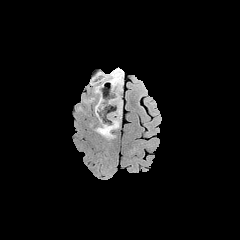
FLAIR MRI.
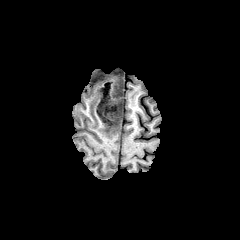
T1-weighted MRI.
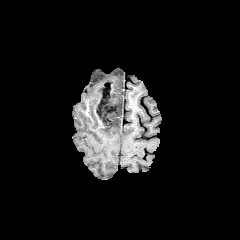
Post-contrast T1-weighted MR image of the same slice.
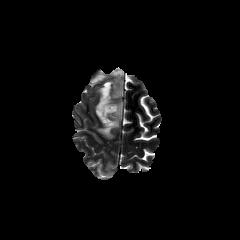
Same slice, T2-weighted MR.
non-enhancing_tumor_core:
  - 98, 96, 110, 113
  - 99, 120, 113, 133
  - 112, 106, 120, 118
edema:
  - 92, 70, 124, 132
  - 101, 110, 119, 138